Head. Slice index 34.
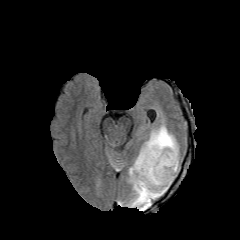
FLAIR MR.
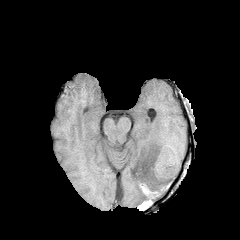
T1-weighted MR of the same slice.
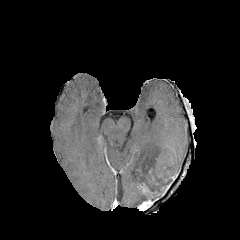
Post-contrast T1-weighted MRI.
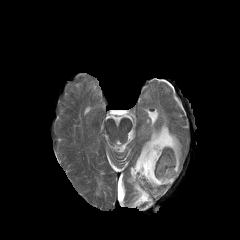
Same slice, T2-weighted MR.
- edema: region(126, 124, 180, 207); region(118, 190, 124, 205)
- non-enhancing tumor core: region(148, 170, 172, 189)